Slice 56 of 155. 240x240.
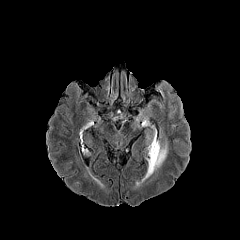
FLAIR magnetic resonance.
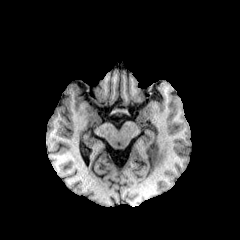
Same slice, T1-weighted MR.
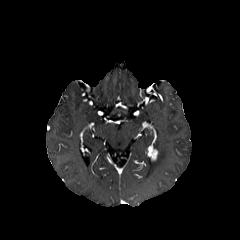
Post-contrast T1-weighted MR image of the same slice.
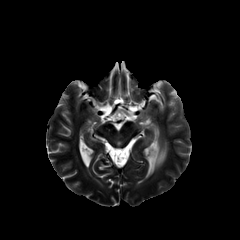
T2-weighted MRI.
Findings:
- edema: (146,139,167,177)
- enhancing tumor: (148,145,157,160)